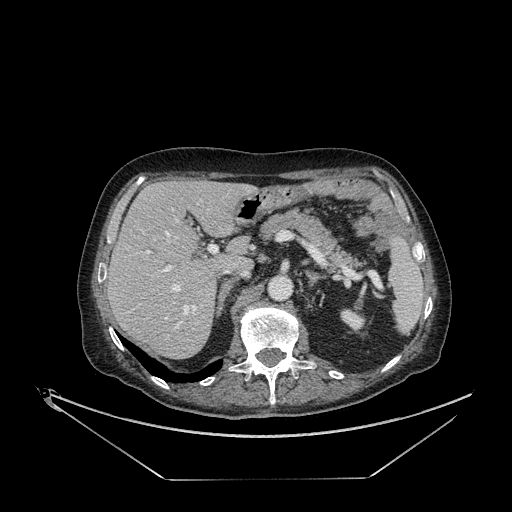
Abdomen. CT scan slice.

The liver appears at 108, 181, 254, 359. The kidney appears at 341, 309, 364, 329.